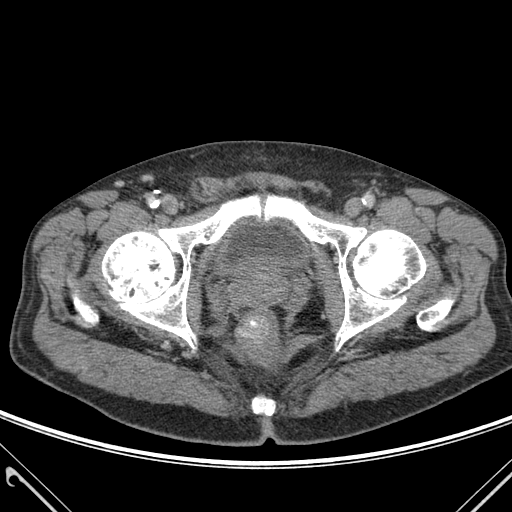
512x512, CT image
5 bone regions are bounded by (x1=102, y1=196, x2=261, y2=347), (x1=252, y1=398, x2=274, y2=415), (x1=264, y1=196, x2=425, y2=349), (x1=417, y1=299, x2=452, y2=329), (x1=74, y1=297, x2=97, y2=322).